Field of view 400x400 mm; Abdomen; Slice 474/751; CT

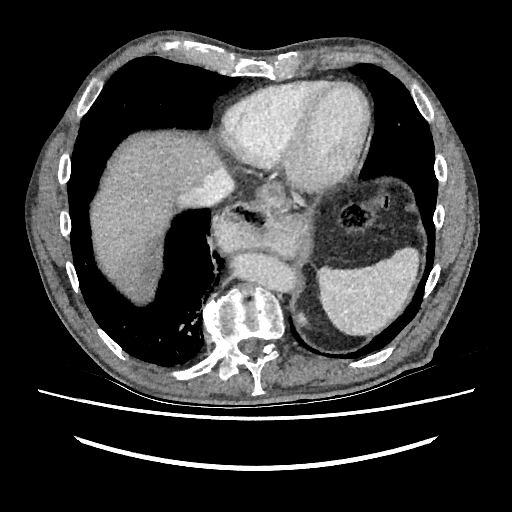 Liver at 91, 131, 224, 293.
Focal liver lesion at 117, 234, 161, 292.